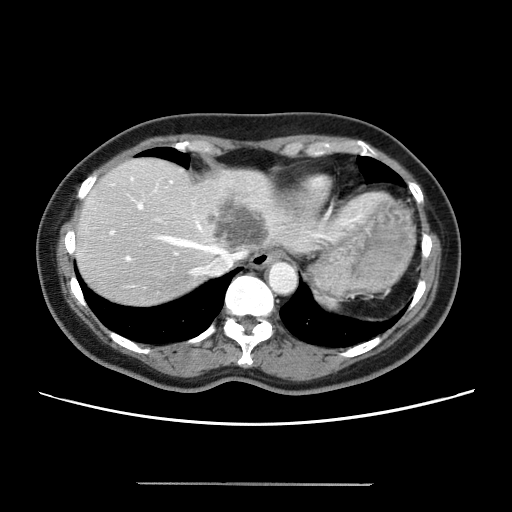 CT slice

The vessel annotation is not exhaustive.
{
  "liver_tumor": [
    "214,200,270,249"
  ],
  "hepatic_vessel": [
    "127,257,129,259",
    "161,236,223,253",
    "138,203,142,208",
    "195,269,199,273"
  ]
}